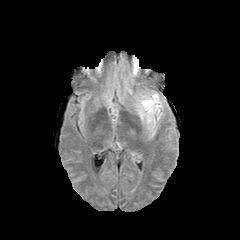
FLAIR MRI.
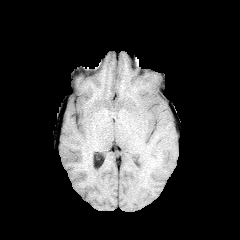
T1-weighted MR of the same slice.
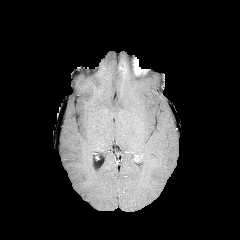
Same slice, post-contrast T1-weighted MR image.
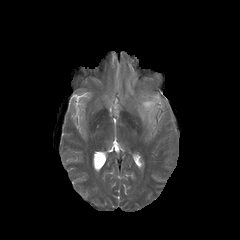
Same slice, T2-weighted MRI.
Edema: bounding box bbox=[135, 92, 163, 129].